CT image. Slice 35 of 135. Abdomen.

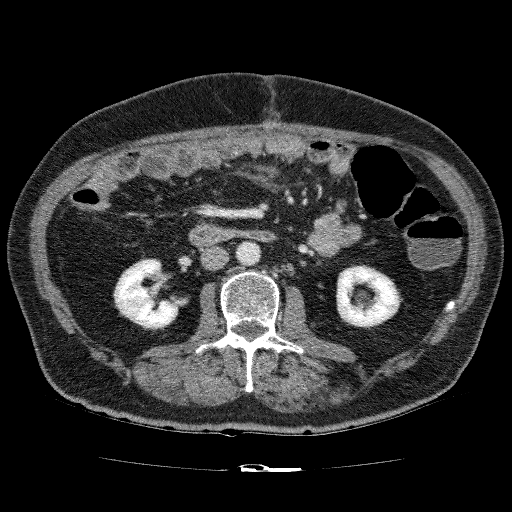

kidney:
  - 337:265:399:327
  - 114:259:180:328